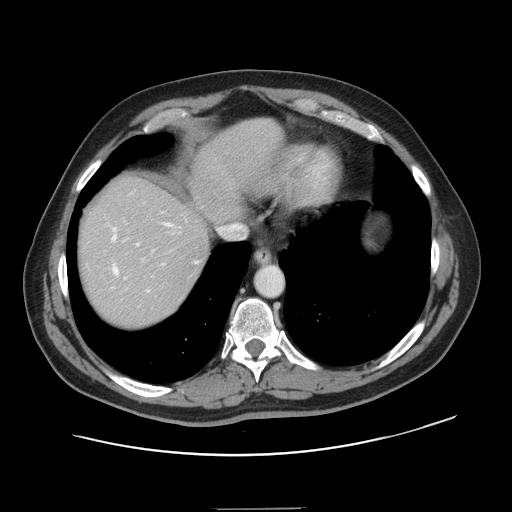
CT. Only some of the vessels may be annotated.
<segmentation>
  <hepatic_vessel>146:290:148:291, 112:236:115:240, 164:223:169:225, 113:228:115:230, 194:261:196:262, 113:266:117:273</hepatic_vessel>
</segmentation>